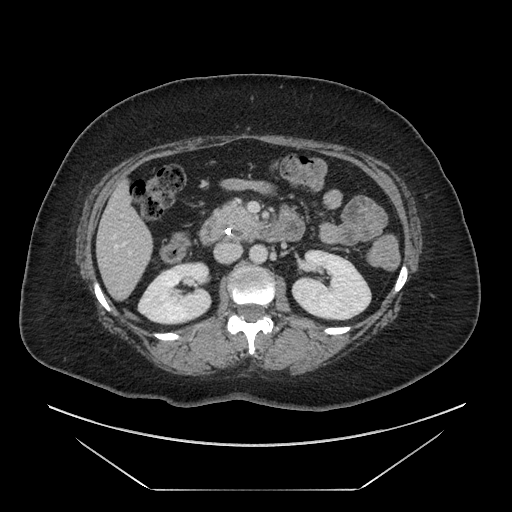
Computed tomography | Abdomen
<segmentation>
  <pancreas>left=225, top=204, right=258, bottom=239</pancreas>
</segmentation>